Brain. Image width 240 mm.
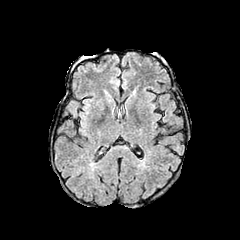
FLAIR MR image.
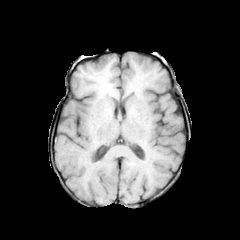
T1-weighted MR.
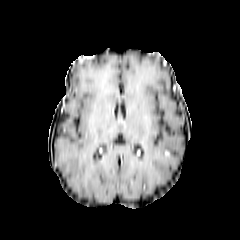
Post-contrast T1-weighted MR image.
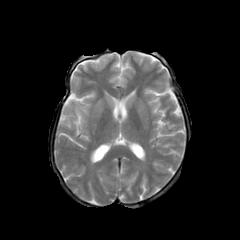
Same slice, T2-weighted MRI.
Edema at x1=88, y1=152, x2=98, y2=167.